Computed tomography, Slice 304 of 781

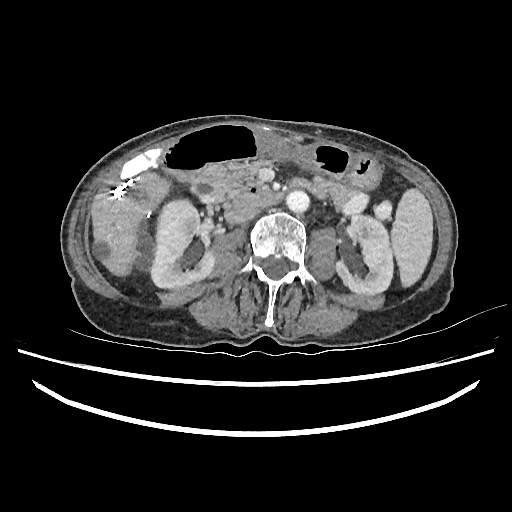
{"liver": [{"x1": 92, "y1": 173, "x2": 169, "y2": 275}], "kidney": [{"x1": 151, "y1": 201, "x2": 214, "y2": 287}, {"x1": 336, "y1": 214, "x2": 392, "y2": 294}], "hepatic_lesion": [{"x1": 134, "y1": 232, "x2": 149, "y2": 270}, {"x1": 94, "y1": 244, "x2": 106, "y2": 258}]}